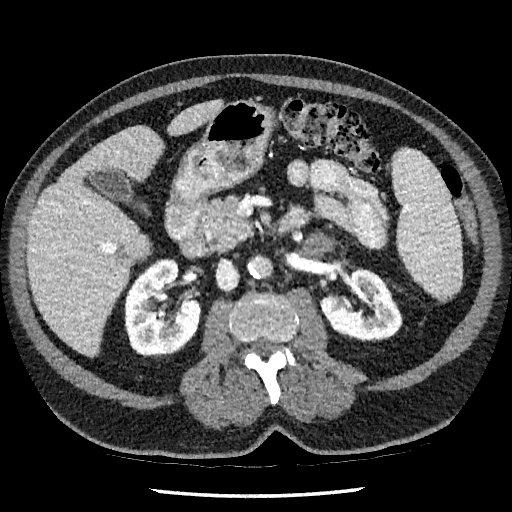
Computed tomography
<segmentation>
  <kidney>bbox=[126, 260, 199, 354]; bbox=[321, 270, 400, 339]</kidney>
  <liver_lesion>bbox=[115, 251, 125, 259]</liver_lesion>
  <liver>bbox=[27, 126, 162, 355]; bbox=[169, 100, 221, 134]</liver>
</segmentation>